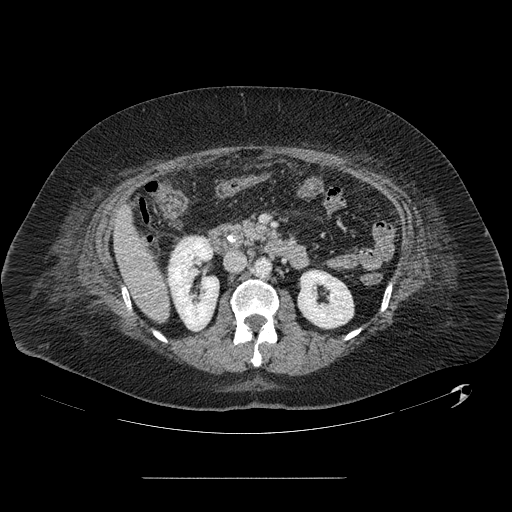

Computed tomography

The pancreas is bounded by <bbox>243, 221, 276, 241</bbox>.